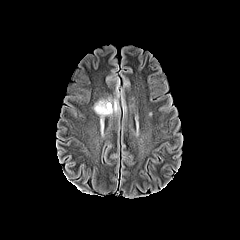
FLAIR MR.
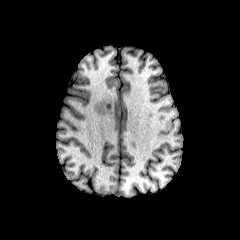
T1-weighted MRI.
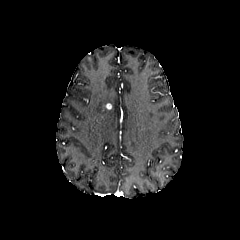
Post-contrast T1-weighted MR image.
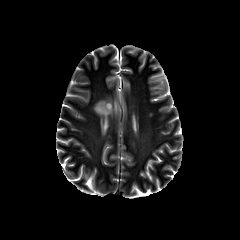
T2-weighted MR image of the same slice.
Head; 240x240 px
<segmentation>
  <edema>94 97 120 136</edema>
</segmentation>